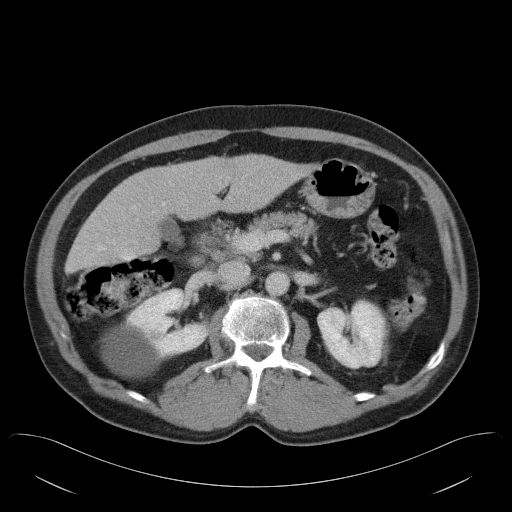 CT, Abdomen
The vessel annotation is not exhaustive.
hepatic vessel: l=99, t=246, r=104, b=249